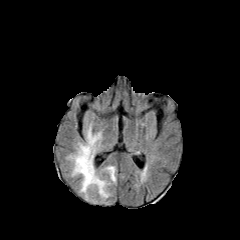
FLAIR magnetic resonance.
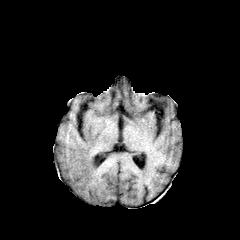
T1-weighted MR.
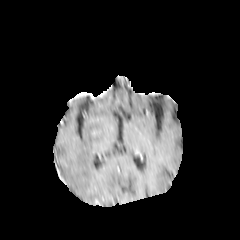
Post-contrast T1-weighted MRI.
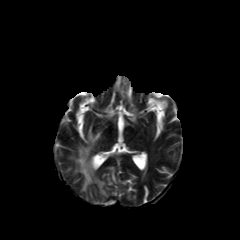
Same slice, T2-weighted MR.
Head
Annotated regions:
• edema: box(68, 124, 116, 201)